Slice index 83. 240x240 px.
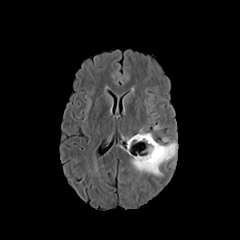
FLAIR MR.
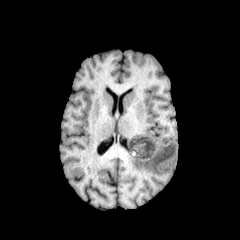
T1-weighted MR image.
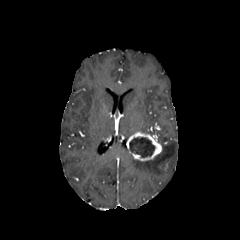
Same slice, post-contrast T1-weighted MR image.
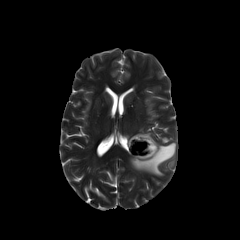
T2-weighted MR image of the same slice.
The enhancing tumor is bounded by 127:131:162:161. The non-enhancing tumor core lies within 129:136:156:157. The edema is at 130:143:175:174.